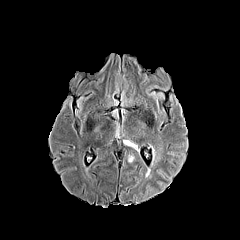
FLAIR MRI.
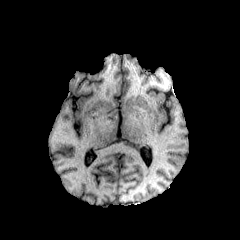
T1-weighted MRI.
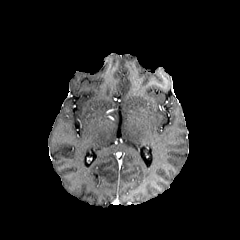
Post-contrast T1-weighted magnetic resonance.
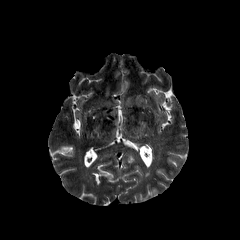
T2-weighted MR image.
Head
* edema: box(148, 143, 162, 166)